Computed tomography 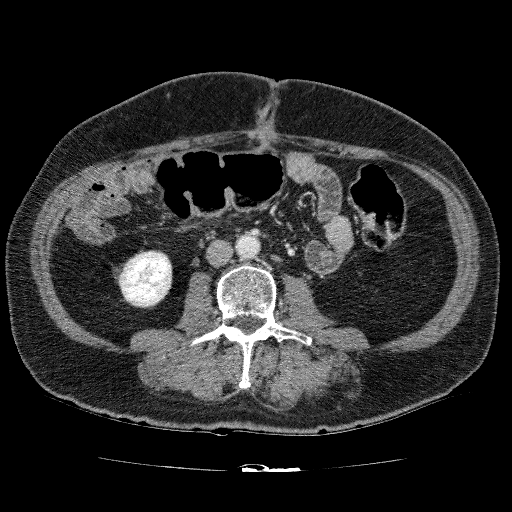 kidney:
  - [119, 251, 171, 307]